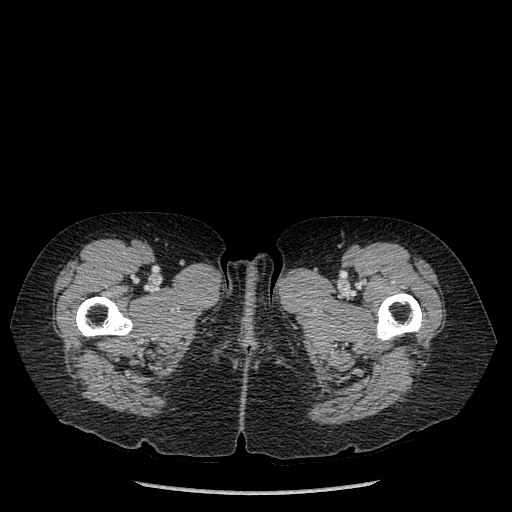

Image size 512x512 | Computed tomography
Segmented structures:
* bone: <bbox>73, 296, 132, 336</bbox>, <bbox>374, 293, 422, 341</bbox>